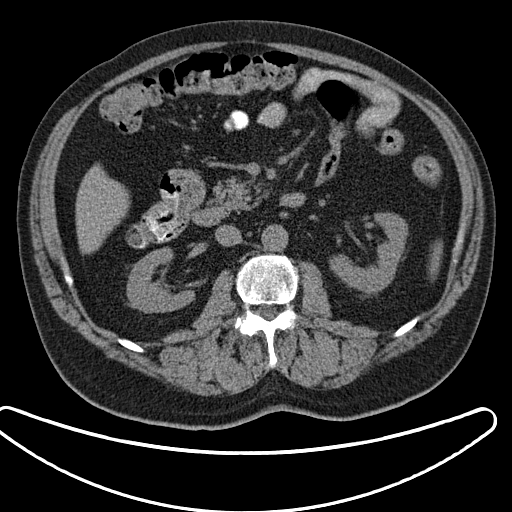
CT image
Spleen: bounding box 430:244:439:276.